Slice 95/155; Head
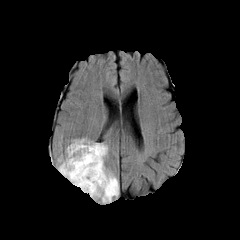
FLAIR magnetic resonance.
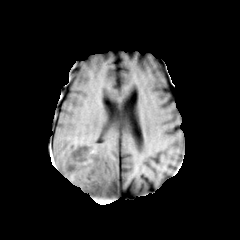
Same slice, T1-weighted MR image.
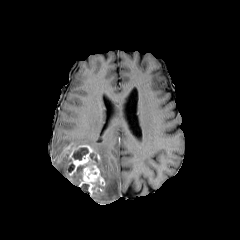
Post-contrast T1-weighted MRI of the same slice.
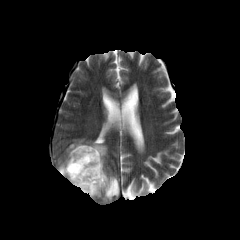
T2-weighted MR image.
non-enhancing_tumor_core:
  - <box>66,163,74,175</box>
  - <box>71,166,83,185</box>
  - <box>90,153,100,166</box>
  - <box>72,147,88,159</box>
enhancing_tumor:
  - <box>68,144,105,195</box>
edema:
  - <box>58,149,69,179</box>
  - <box>80,184,89,194</box>
  - <box>70,139,119,201</box>